CT scan slice; Abdomen; Field of view 388x388 mm
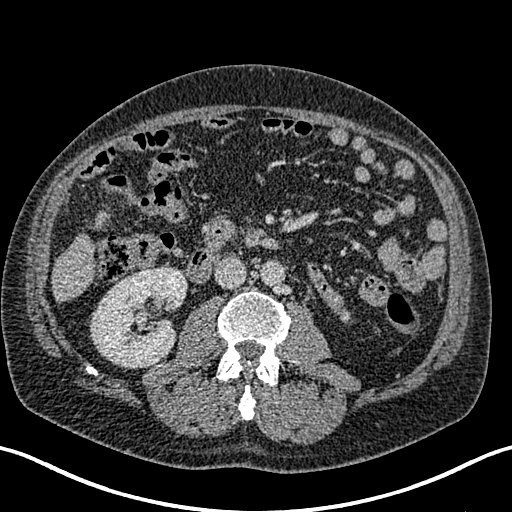
<segmentation>
  <kidney>rect(91, 268, 186, 367)</kidney>
  <liver>rect(53, 233, 94, 302); rect(95, 211, 109, 228)</liver>
</segmentation>